Pelvis, Slice 15/20, 320x320 px
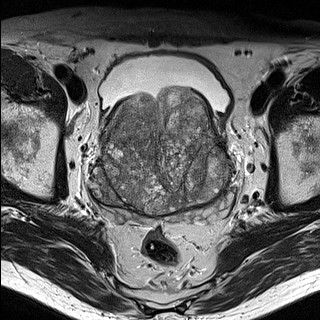
T2-weighted MRI.
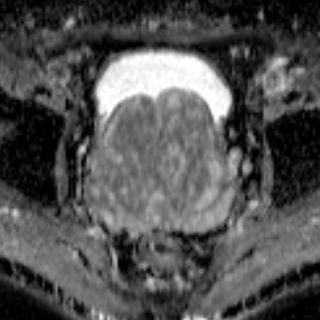
Same slice, ADC MRI.
prostate_transition_zone:
  - bbox(90, 88, 227, 213)